CT, Slice index 415
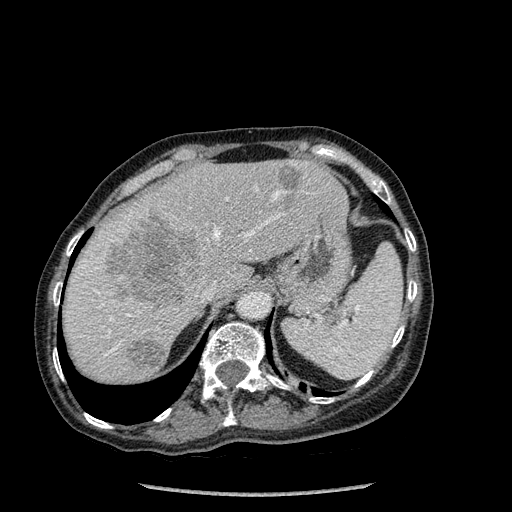
Lung = region(265, 330, 271, 361); region(57, 333, 201, 424); region(74, 240, 84, 256); region(379, 202, 389, 213); region(287, 379, 332, 395).
Bone = region(223, 401, 235, 426); region(371, 179, 391, 204); region(200, 322, 290, 399); region(405, 229, 415, 251); region(66, 232, 81, 256); region(53, 348, 63, 380); region(154, 408, 171, 421); region(53, 281, 62, 306); region(407, 280, 417, 301); region(390, 326, 403, 347); region(355, 369, 373, 387); region(84, 413, 112, 428); region(309, 397, 334, 403).
Focal liver lesion = region(279, 167, 300, 192); region(105, 212, 199, 312); region(283, 193, 293, 211); region(127, 335, 164, 368).
Liver = region(63, 159, 348, 384).